Lung, Computed tomography

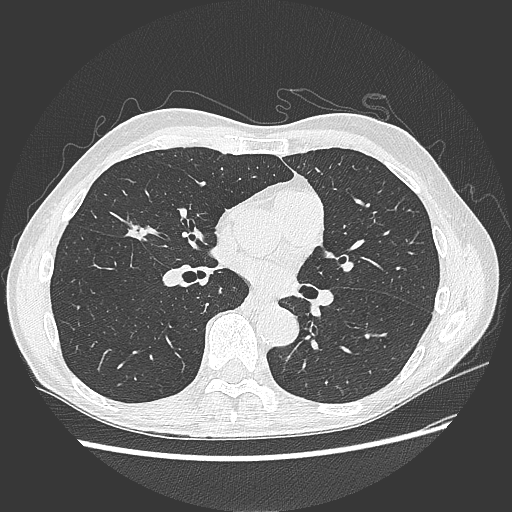

{"lung_tumor": [{"x1": 124, "y1": 221, "x2": 148, "y2": 241}]}